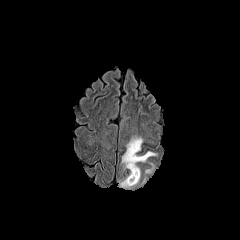
FLAIR magnetic resonance.
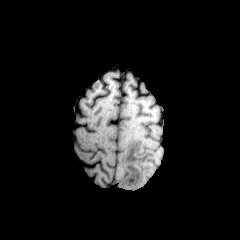
T1-weighted MR.
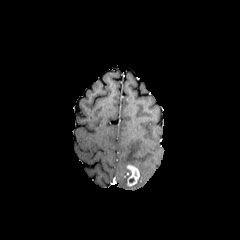
Post-contrast T1-weighted MR.
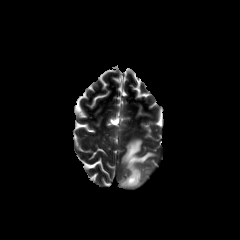
T2-weighted magnetic resonance of the same slice.
240x240. Brain.
Edema = 117:177:136:190, 122:139:155:166.
Enhancing tumor = 126:164:139:185.